Computed tomography

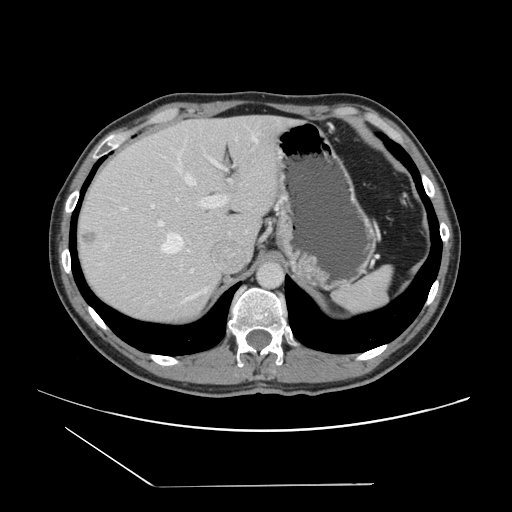
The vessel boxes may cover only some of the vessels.
The liver tumor lies within [83,233,95,245]. 11 hepatic vessel regions are located at [228,179,231,183], [104,244,107,247], [222,166,225,169], [174,148,183,170], [167,253,171,253], [182,171,196,185], [218,197,223,200], [169,240,173,245], [251,132,257,141], [203,207,206,207], [245,230,247,232].